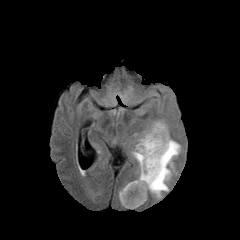
FLAIR MR image.
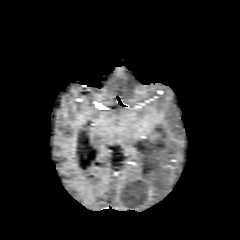
T1-weighted MR image of the same slice.
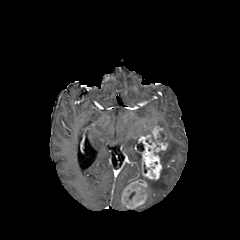
Post-contrast T1-weighted MRI of the same slice.
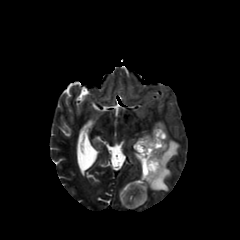
T2-weighted MR.
The non-enhancing tumor core is at bbox(136, 142, 143, 152). The enhancing tumor is located at bbox(120, 126, 168, 208). 2 edema regions are located at bbox(132, 150, 140, 168); bbox(148, 135, 180, 198).